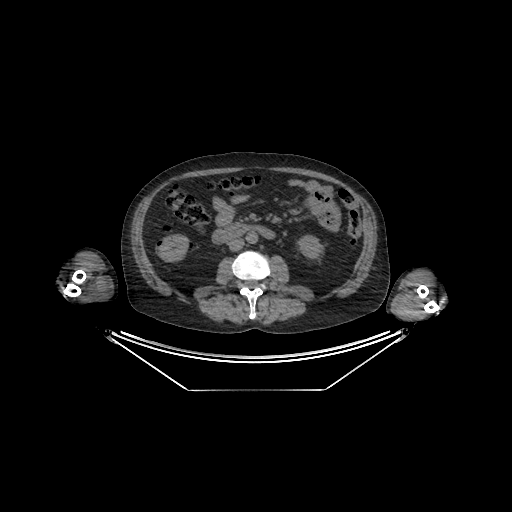 CT scan slice, 512x512 px
The kidney appears at (x1=296, y1=235, x2=324, y2=259).